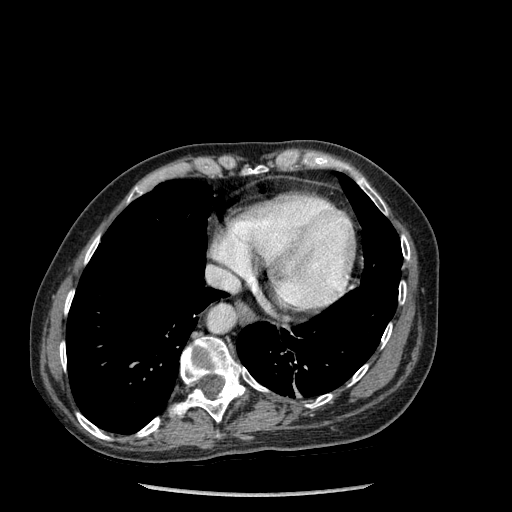 CT scan slice, Thorax

lung:
  - {"x1": 66, "y1": 179, "x2": 226, "y2": 434}
  - {"x1": 236, "y1": 173, "x2": 402, "y2": 398}
bone:
  - {"x1": 244, "y1": 165, "x2": 267, "y2": 174}
  - {"x1": 64, "y1": 290, "x2": 74, "y2": 314}
  - {"x1": 398, "y1": 281, "x2": 406, "y2": 304}
  - {"x1": 170, "y1": 337, "x2": 267, "y2": 422}
  - {"x1": 305, "y1": 394, "x2": 332, "y2": 408}
  - {"x1": 381, "y1": 323, "x2": 392, "y2": 347}
  - {"x1": 84, "y1": 235, "x2": 99, "y2": 263}
  - {"x1": 59, "y1": 342, "x2": 66, "y2": 370}
  - {"x1": 357, "y1": 177, "x2": 387, "y2": 214}
  - {"x1": 136, "y1": 417, "x2": 159, "y2": 437}
  - {"x1": 76, "y1": 413, "x2": 110, "y2": 440}
  - {"x1": 401, "y1": 235, "x2": 410, "y2": 260}
  - {"x1": 127, "y1": 186, "x2": 143, "y2": 202}
  - {"x1": 348, "y1": 364, "x2": 368, "y2": 385}